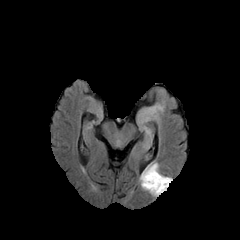
FLAIR MR image.
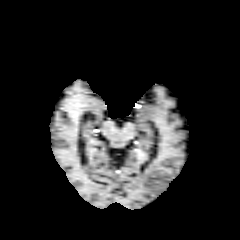
T1-weighted magnetic resonance.
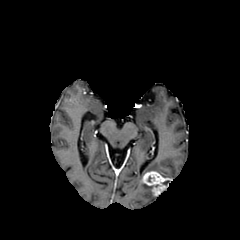
Post-contrast T1-weighted MRI of the same slice.
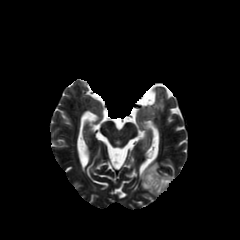
Same slice, T2-weighted MR image.
Brain
- edema: rect(138, 160, 160, 197)
- enhancing tumor: rect(141, 171, 172, 195)